Field of view 240 mm wide, 1.00 mm slice spacing. Slice 58 of 155.
FLAIR MR image.
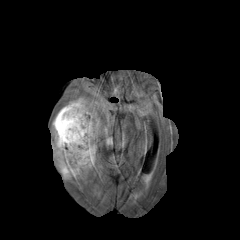
T1-weighted magnetic resonance.
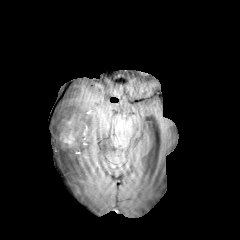
Post-contrast T1-weighted magnetic resonance.
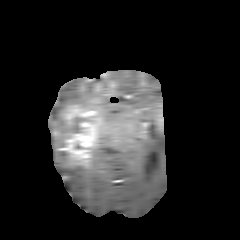
T2-weighted MR image.
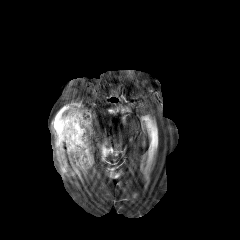
<segmentation>
  <enhancing_tumor>l=52, t=104, r=99, b=163</enhancing_tumor>
  <non-enhancing_tumor_core>l=52, t=107, r=66, b=132; l=54, t=137, r=67, b=163</non-enhancing_tumor_core>
  <edema>l=106, t=137, r=112, b=145; l=51, t=133, r=96, b=180; l=50, t=98, r=101, b=132</edema>
</segmentation>